Image size 240x240
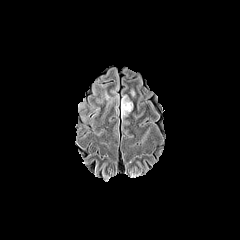
FLAIR MR image.
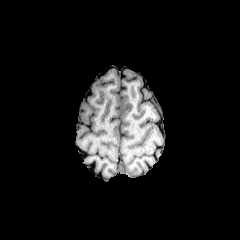
Same slice, T1-weighted magnetic resonance.
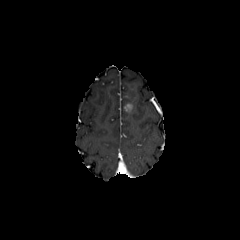
Post-contrast T1-weighted MRI.
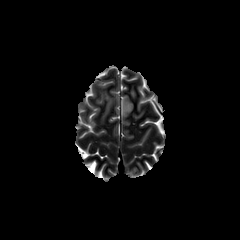
T2-weighted magnetic resonance.
Edema: bounding box rect(104, 91, 112, 104); rect(121, 96, 132, 117).
Enhancing tumor: bounding box rect(125, 103, 132, 112).